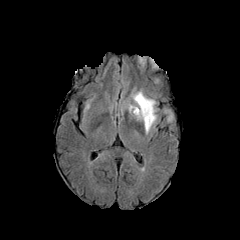
FLAIR MR image.
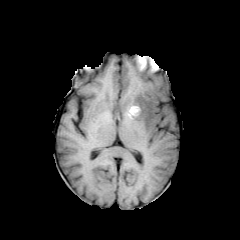
T1-weighted MRI.
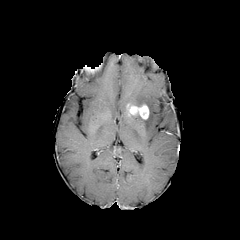
Post-contrast T1-weighted magnetic resonance.
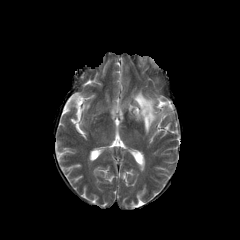
Same slice, T2-weighted magnetic resonance.
Brain
{
  "edema": [
    "133:91:156:133"
  ],
  "enhancing_tumor": [
    "126:104:149:119"
  ]
}